CT slice; Image width 335 mm; Slice 89 of 455
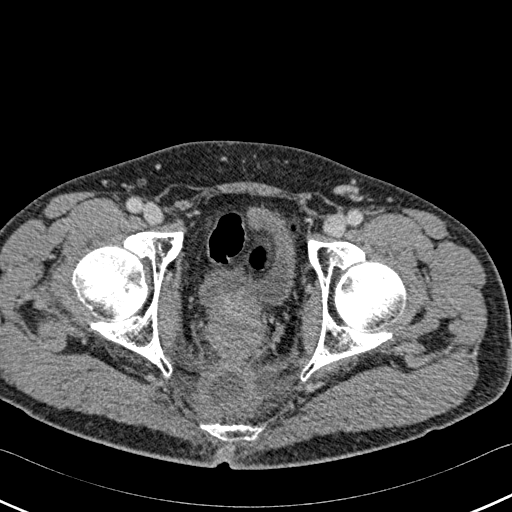 urinary bladder: <box>199,213,294,315</box> | bone: <box>201,424,261,443</box>, <box>301,240,405,381</box>, <box>72,232,182,376</box>